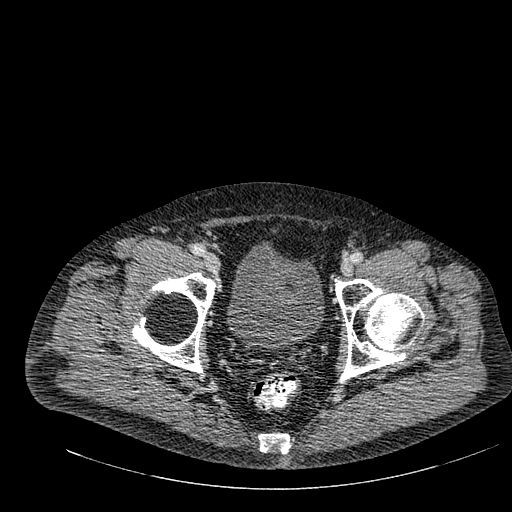

CT scan slice. {
  "urinary_bladder": [
    "(left=226, top=241, right=324, bottom=349)"
  ]
}